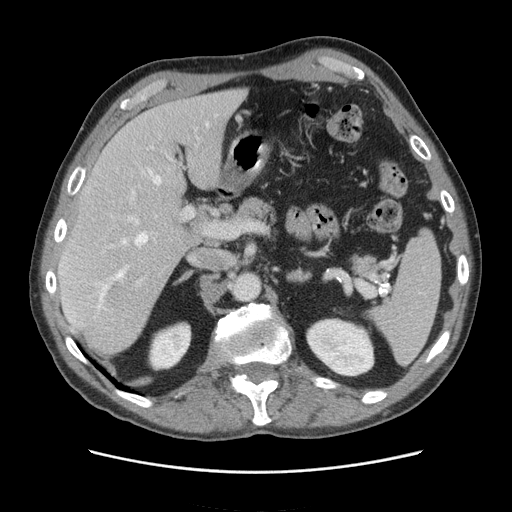
CT slice; 512x512 px

Spleen: bounding box (363, 231, 441, 364).